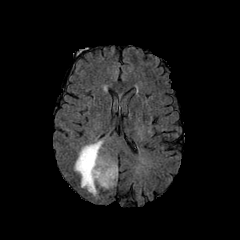
FLAIR MR image.
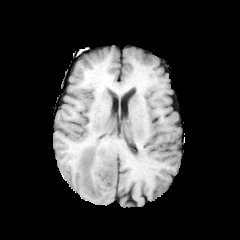
T1-weighted MR image.
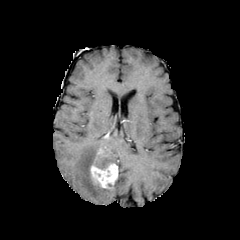
Post-contrast T1-weighted MR image.
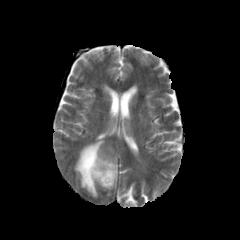
T2-weighted MRI.
Image size 240x240
Findings:
- edema: [74, 139, 110, 196]
- enhancing tumor: [90, 161, 117, 188]